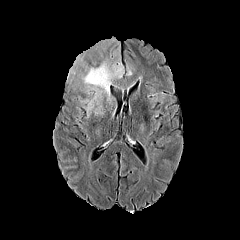
FLAIR MR image.
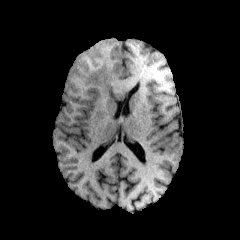
T1-weighted MR image.
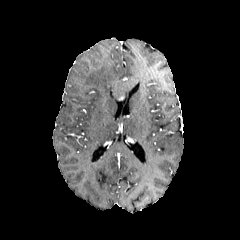
Post-contrast T1-weighted MR image.
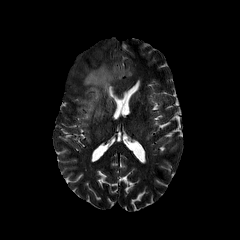
T2-weighted MR.
Head
2 edema regions are located at 80 57 124 114, 124 62 132 76.